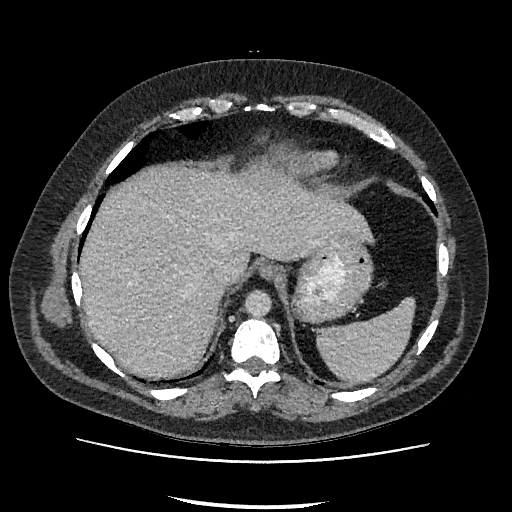
CT
{
  "liver": [
    "l=81, t=167, r=371, b=376"
  ]
}